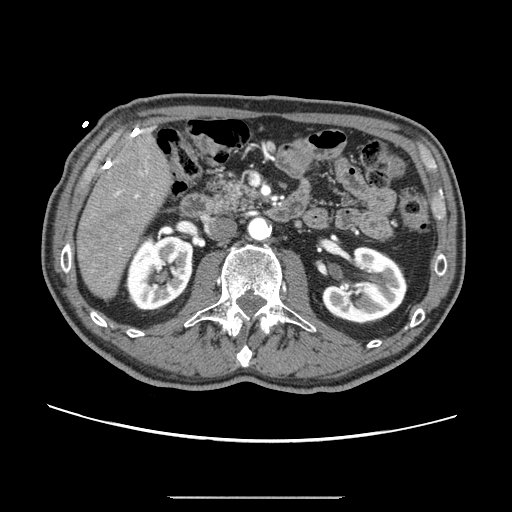 CT
Pancreas: bounding box 208:176:266:211.